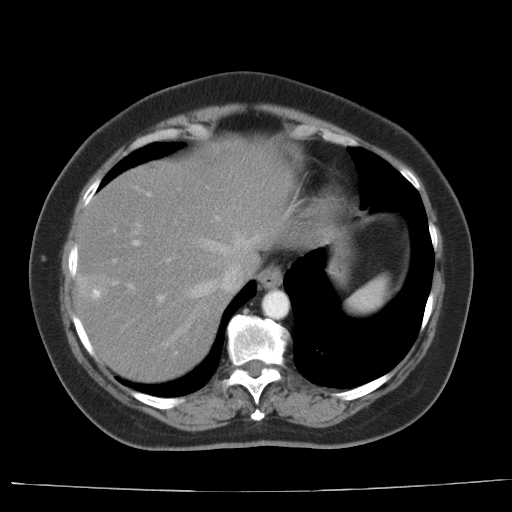

CT slice
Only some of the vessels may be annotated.
Annotated regions:
• hepatic vessel: x1=133, y1=241, x2=137, y2=244; x1=93, y1=290, x2=99, y2=297; x1=192, y1=284, x2=209, y2=296; x1=158, y1=297, x2=161, y2=300; x1=129, y1=285, x2=131, y2=288